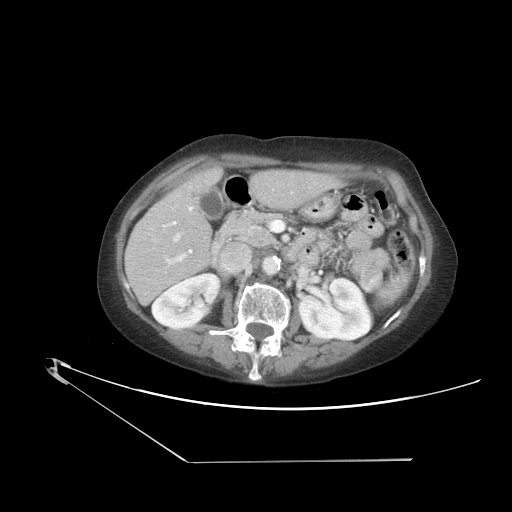

CT image

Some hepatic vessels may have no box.
5 hepatic vessel regions appear at (174,234,179,240), (162,221,175,227), (165,253,186,264), (188,207,192,210), (188,249,191,253).